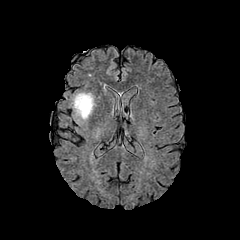
FLAIR MRI.
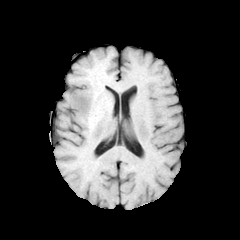
T1-weighted MRI.
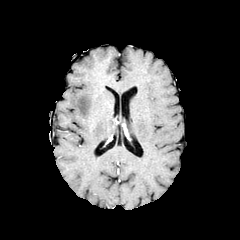
Post-contrast T1-weighted magnetic resonance of the same slice.
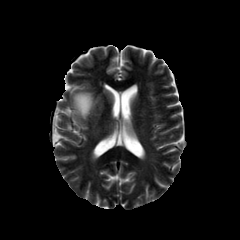
Same slice, T2-weighted MRI.
Image size 240x240
The edema is located at <box>72,92,94,118</box>.